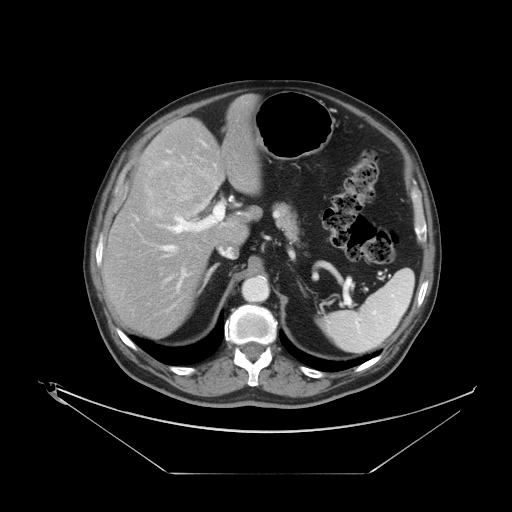
CT slice, Abdomen, Image size 512x512

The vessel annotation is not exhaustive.
hepatic vessel: box(190, 198, 209, 214); box(181, 267, 188, 277); box(149, 192, 151, 193); box(195, 155, 198, 157); box(168, 150, 170, 152); box(149, 171, 152, 174); box(161, 245, 176, 251); box(157, 202, 224, 233); box(136, 217, 137, 219); box(165, 162, 168, 165); box(177, 280, 180, 290); box(151, 210, 152, 212) | liver tumor: box(149, 167, 213, 209)